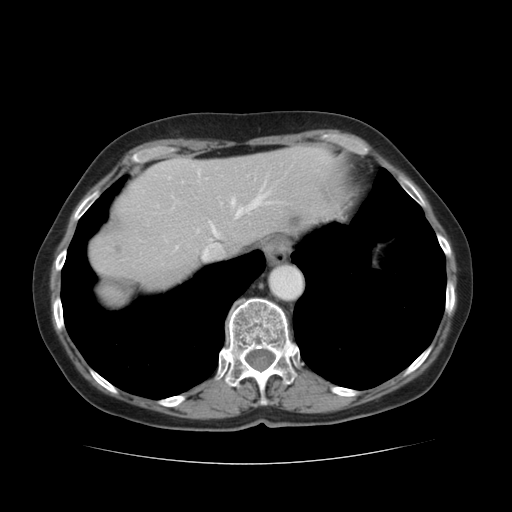
Liver | CT
<segmentation>
  <liver>l=90, t=144, r=341, b=289</liver>
  <hepatic_lesion>l=289, t=217, r=300, b=227</hepatic_lesion>
  <lung>l=61, t=178, r=265, b=399; l=291, t=168, r=446, b=389</lung>
  <bone>l=403, t=347, r=430, b=376; l=53, t=297, r=63, b=329; l=215, t=298, r=301, b=405; l=358, t=145, r=367, b=154; l=73, t=189, r=98, b=222; l=158, t=396, r=184, b=406; l=399, t=176, r=426, b=207; l=446, t=280, r=454, b=314; l=330, t=387, r=359, b=396; l=437, t=233, r=450, b=257; l=90, t=369, r=117, b=393; l=55, t=249, r=66, b=271</bone>
</segmentation>